CT, 512x512
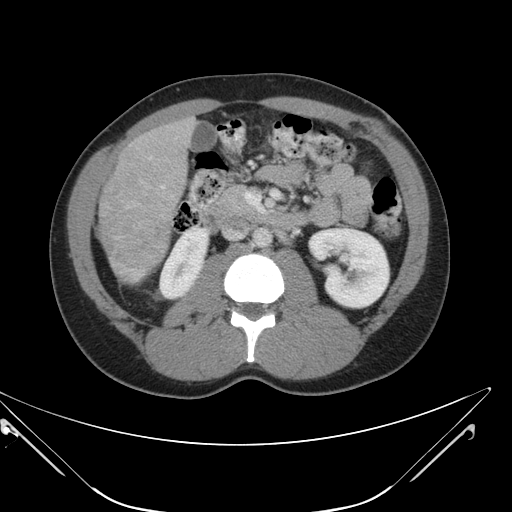

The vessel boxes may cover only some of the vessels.
2 hepatic vessel regions are bounded by 149, 157, 151, 159; 161, 185, 164, 188. The liver tumor appears at 99, 210, 171, 269.